CT slice
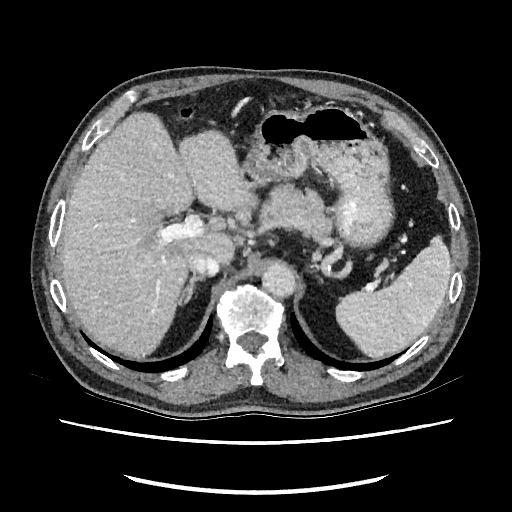
Liver: x1=62, y1=114, x2=255, y2=356.
Liver lesion: x1=144, y1=237, x2=152, y2=245; x1=158, y1=209, x2=172, y2=218; x1=168, y1=243, x2=179, y2=252.